Field of view 240x240 mm.
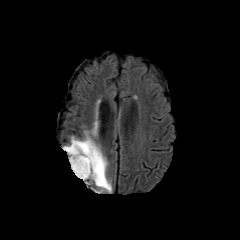
FLAIR MR.
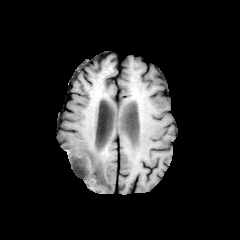
T1-weighted MRI.
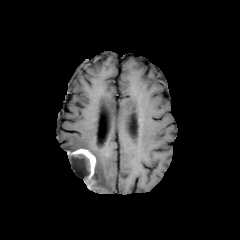
Post-contrast T1-weighted magnetic resonance.
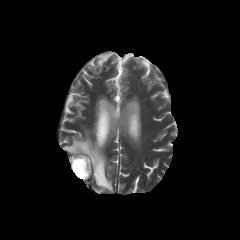
Same slice, T2-weighted MR image.
The non-enhancing tumor core is at bbox=[68, 151, 89, 180]. The enhancing tumor is bounded by bbox=[70, 149, 95, 178]. 2 edema regions are bounded by bbox=[64, 131, 113, 191]; bbox=[92, 123, 97, 135].